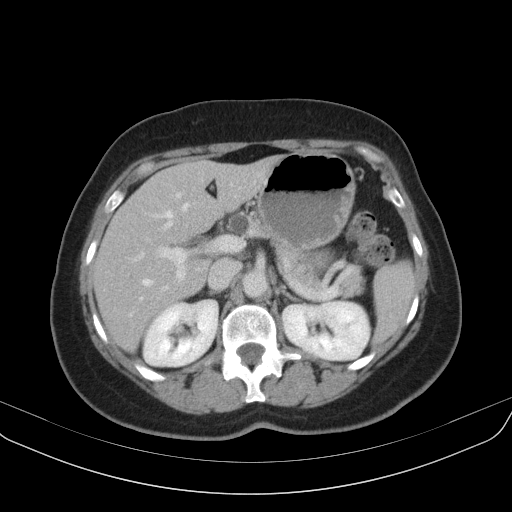

CT slice
pancreatic tumor: x1=228 y1=213 x2=248 y2=233 | pancreas: x1=225 y1=209 x2=363 y2=295